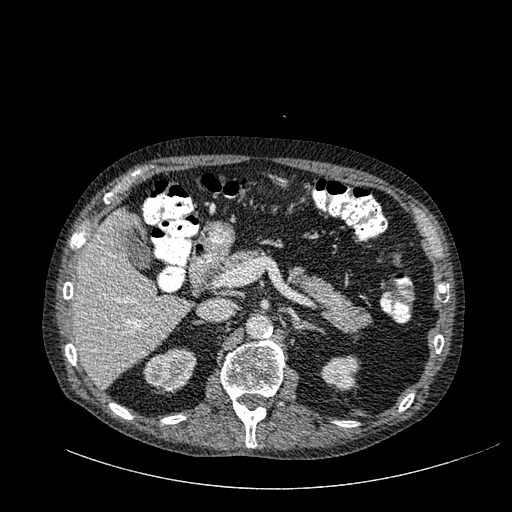 CT scan slice, Liver
2 liver regions are bounded by 136 223 144 235, 74 208 190 388. 2 kidney regions appear at 321 355 358 390, 143 348 196 393. The liver lesion is located at 108 215 140 256.